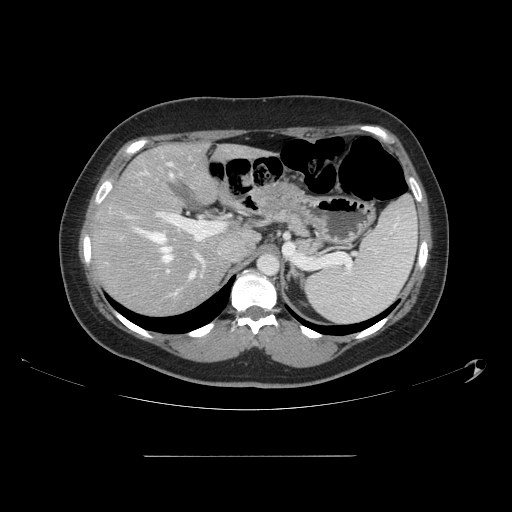

Image size 512x512 | Abdomen | CT
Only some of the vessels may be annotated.
10 hepatic vessel regions are located at 167,270,168,272; 195,254,200,259; 170,173,172,175; 157,213,164,216; 190,272,194,278; 167,163,171,164; 161,247,171,261; 136,228,164,242; 167,216,169,218; 195,238,197,239.